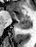 Hippocampus; MR image
Annotated regions:
* anterior hippocampus: left=19, top=16, right=29, bottom=19; left=12, top=10, right=17, bottom=18
* posterior hippocampus: left=15, top=20, right=30, bottom=28